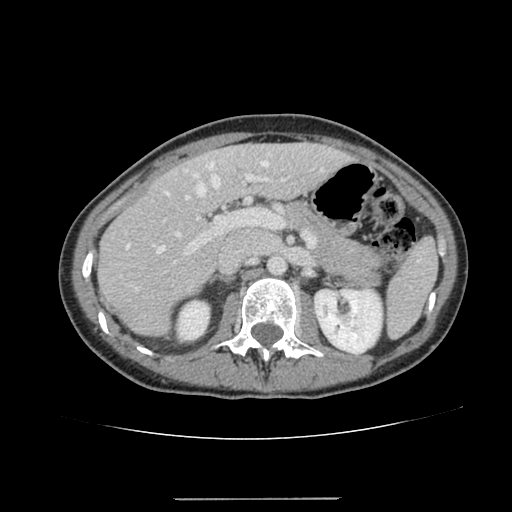
CT, Liver
2 kidney regions appear at box=[315, 289, 381, 353]; box=[178, 301, 208, 339]. The liver is located at box=[96, 143, 350, 334].